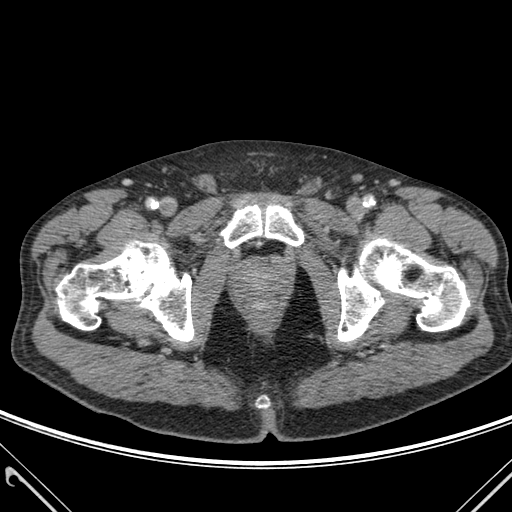
CT image
Segmented structures:
- bone: x1=258 y1=398 x2=268 y2=406, x1=338 y1=238 x2=469 y2=341, x1=56 y1=241 x2=193 y2=341, x1=221 y1=205 x2=303 y2=248